Slice index 67; 240x240
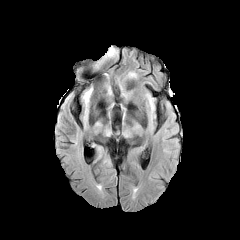
FLAIR magnetic resonance.
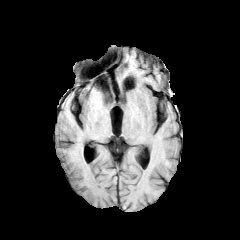
T1-weighted magnetic resonance of the same slice.
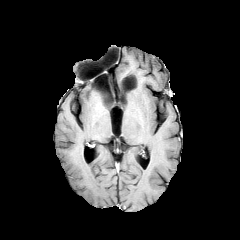
Same slice, post-contrast T1-weighted MRI.
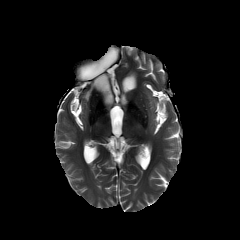
Same slice, T2-weighted MR.
Segmented structures:
* edema: x1=107 y1=48 x2=116 y2=56